FLAIR MRI.
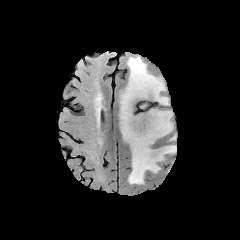
T1-weighted magnetic resonance.
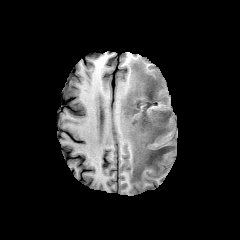
Post-contrast T1-weighted magnetic resonance.
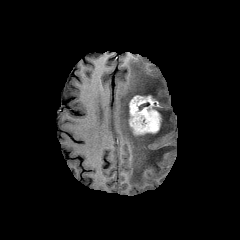
T2-weighted MR image.
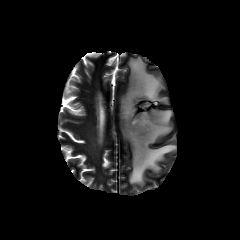
240x240 px
enhancing tumor: {"x1": 129, "y1": 95, "x2": 161, "y2": 134} | edema: {"x1": 120, "y1": 56, "x2": 175, "y2": 185} | non-enhancing tumor core: {"x1": 146, "y1": 112, "x2": 169, "y2": 137}, {"x1": 128, "y1": 95, "x2": 135, "y2": 133}, {"x1": 135, "y1": 80, "x2": 159, "y2": 113}, {"x1": 160, "y1": 145, "x2": 172, "y2": 151}, {"x1": 144, "y1": 151, "x2": 156, "y2": 165}